Magnetic resonance | Hippocampus
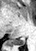
- posterior hippocampus: x1=11 y1=36 x2=24 y2=45